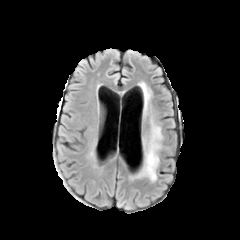
FLAIR MR image.
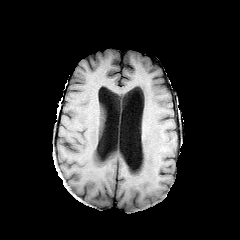
T1-weighted MR image of the same slice.
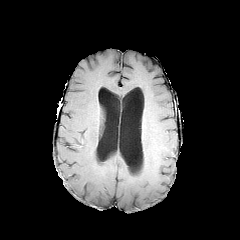
Post-contrast T1-weighted MR.
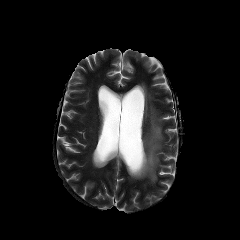
T2-weighted MR image.
Edema — <bbox>132, 120, 162, 181</bbox>, <bbox>141, 83, 150, 116</bbox>.